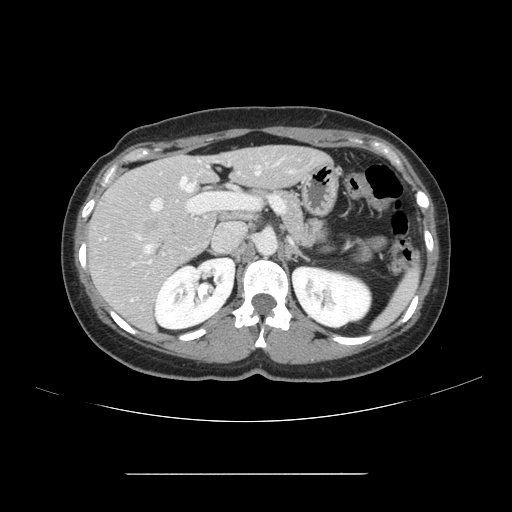
CT | Liver

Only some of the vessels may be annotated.
hepatic vessel: 150, 199, 161, 210; 180, 177, 185, 187; 145, 245, 151, 252; 290, 171, 293, 171; 256, 166, 259, 174; 138, 236, 140, 238